FLAIR MR.
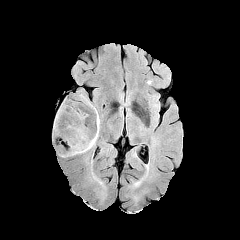
T1-weighted MR.
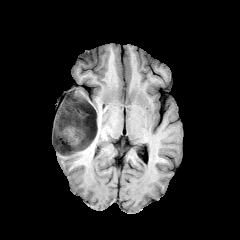
Post-contrast T1-weighted MR image.
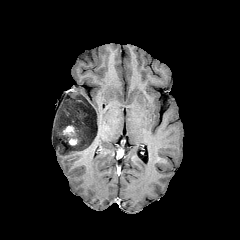
T2-weighted magnetic resonance.
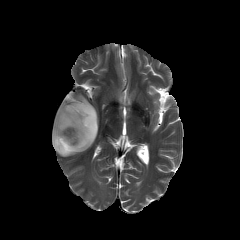
edema:
  - 55,146,85,156
enhancing_tumor:
  - 68,138,77,145
  - 63,126,73,133
non-enhancing_tumor_core:
  - 54,98,97,153